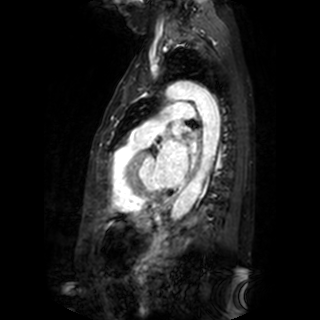 MRI slice | Heart

Segmented structures:
- left atrium: <bbox>157, 140, 196, 186</bbox>, <bbox>173, 122, 183, 137</bbox>